CT image 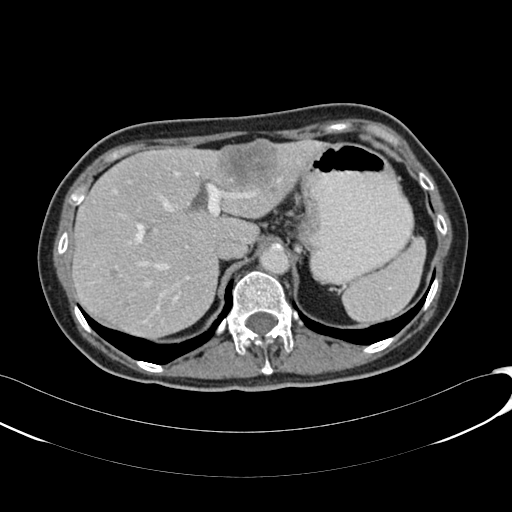

Liver = (x1=72, y1=140, x2=328, y2=334).
Liver lesion = (x1=217, y1=141, x2=278, y2=189).